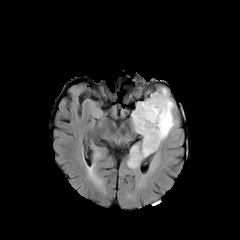
FLAIR MRI.
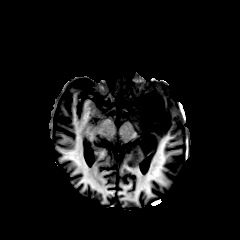
T1-weighted MR image.
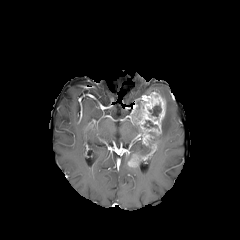
Same slice, post-contrast T1-weighted magnetic resonance.
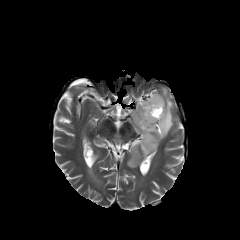
T2-weighted MR of the same slice.
Brain; Image size 240x240
Edema — 150, 87, 176, 143; 142, 144, 152, 154.
Non-enhancing tumor core — 144, 120, 157, 127; 149, 106, 161, 117.
Enhancing tumor — 131, 92, 165, 145.